CT 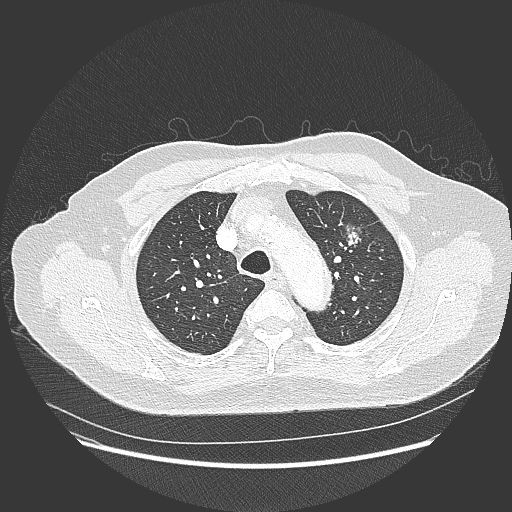
<segmentation>
  <lung_tumor>{"x1": 342, "y1": 222, "x2": 370, "y2": 247}</lung_tumor>
</segmentation>